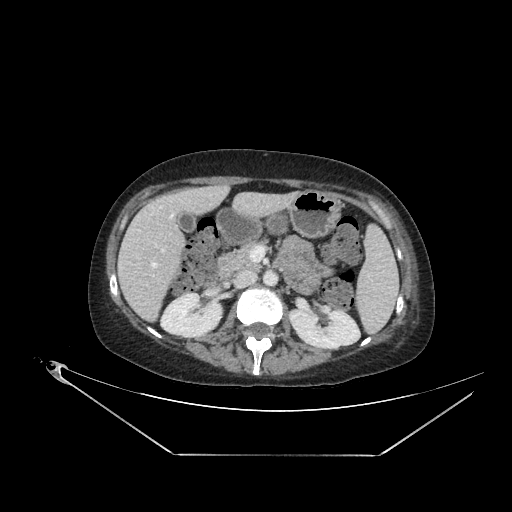 CT scan slice. 512x512. Liver.

<segmentation>
  <kidney>289,306,359,348; 161,294,222,336</kidney>
  <liver>117,185,228,324</liver>
</segmentation>